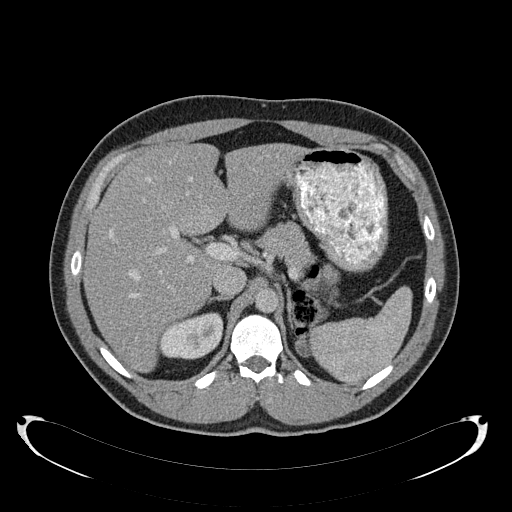
CT scan slice, 512x512, Liver

Kidney — [164,313,222,358].
Liver — [84,144,303,371].